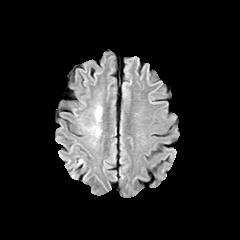
FLAIR MR image.
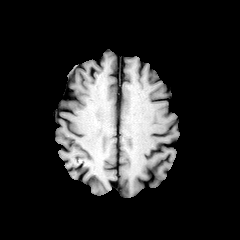
T1-weighted magnetic resonance.
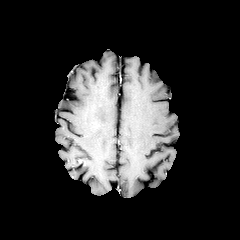
Post-contrast T1-weighted magnetic resonance.
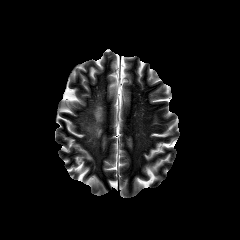
T2-weighted MR image of the same slice.
Head
Edema at x1=83, y1=102, x2=102, y2=141.